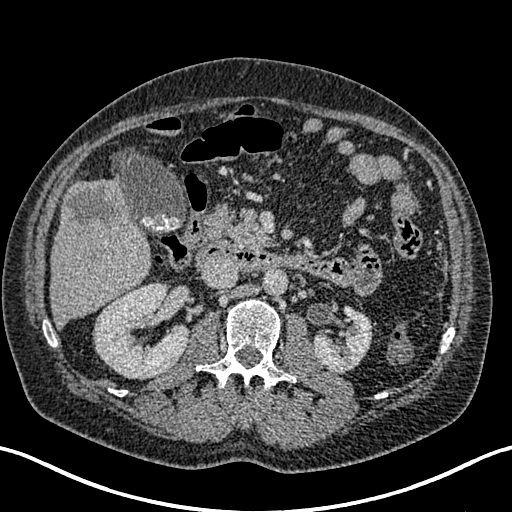 CT image, 512x512

{
  "liver": [
    "l=50, t=203, r=151, b=327",
    "l=94, t=179, r=122, b=195"
  ],
  "liver_lesion": [
    "l=64, t=182, r=126, b=228"
  ],
  "kidney": [
    "l=314, t=308, r=371, b=371",
    "l=95, t=284, r=187, b=377"
  ]
}